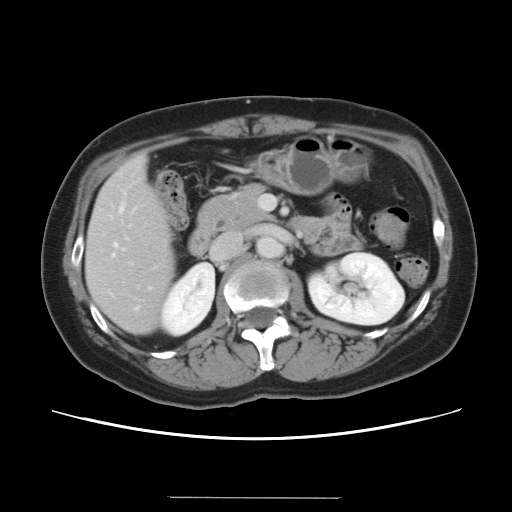

Abdomen. CT scan slice. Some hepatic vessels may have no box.
Annotated regions:
- hepatic vessel: [110, 216, 111, 218], [119, 205, 123, 211], [126, 238, 127, 239], [114, 243, 116, 246], [119, 173, 120, 175], [123, 191, 125, 195], [135, 307, 137, 309], [148, 287, 150, 289], [112, 254, 114, 256], [122, 249, 124, 250], [129, 262, 132, 264], [132, 181, 134, 183]